Abdomen, CT slice, Image size 512x512
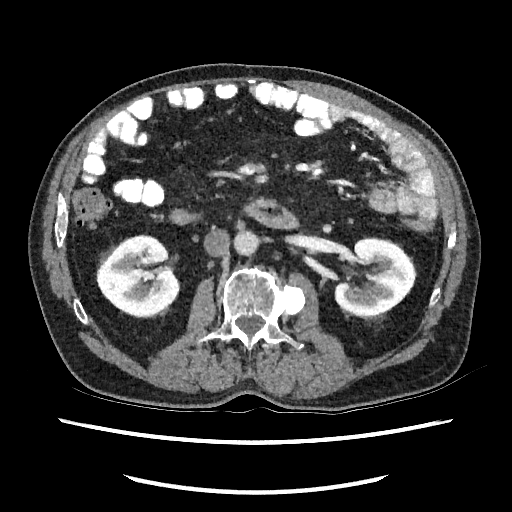 Kidney = 335,238,415,318; 97,235,179,317.